Field of view 240x240 mm.
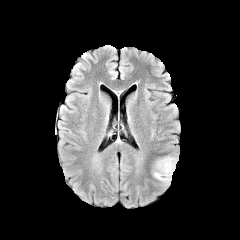
FLAIR MR.
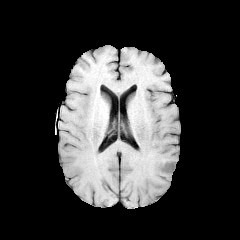
T1-weighted MR image.
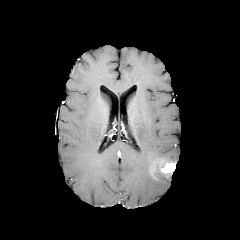
Post-contrast T1-weighted MR.
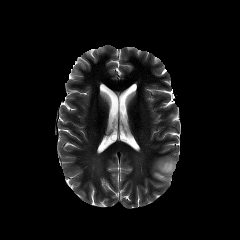
T2-weighted MRI.
The enhancing tumor lies within left=160, top=162, right=176, bottom=173. The edema is bounded by left=153, top=156, right=177, bottom=184.